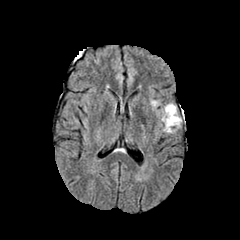
FLAIR MR image.
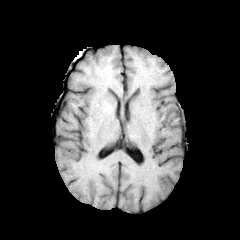
T1-weighted MRI.
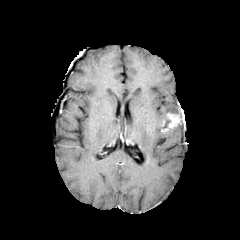
Post-contrast T1-weighted magnetic resonance.
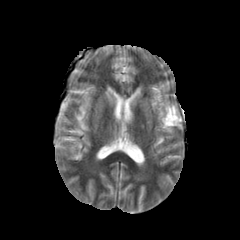
T2-weighted MRI.
Image size 240x240
Enhancing tumor = 162 113 183 131.
Non-enhancing tumor core = 168 109 184 119.
Edema = 150 99 161 109, 163 124 181 134, 158 102 178 131.